Slice 9 of 40 | Magnetic resonance | 35x49
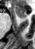 {"anterior_hippocampus": ["14, 5, 25, 17"]}